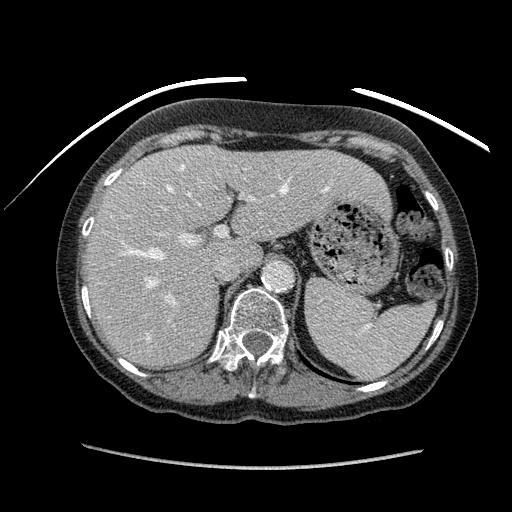 512x512 px; CT slice
Liver: bounding box bbox(84, 145, 388, 366).